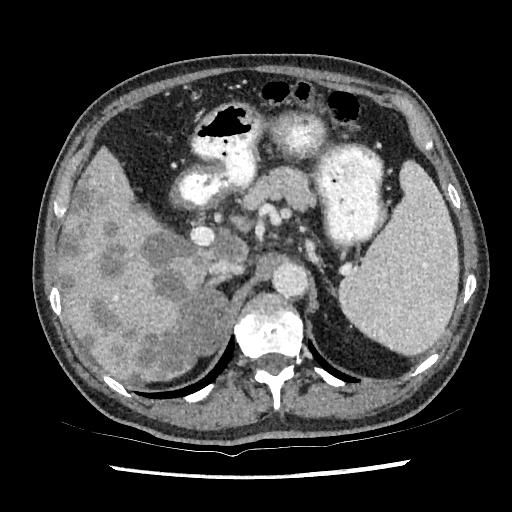 Abdomen, CT image

8 focal liver lesion regions are bounded by x1=130, y1=371, x2=141, y2=379; x1=211, y1=236, x2=245, y2=262; x1=89, y1=269, x2=192, y2=375; x1=129, y1=204, x2=137, y2=211; x1=60, y1=269, x2=74, y2=293; x1=60, y1=180, x2=98, y2=261; x1=93, y1=222, x2=128, y2=280; x1=141, y1=232, x2=203, y2=267. 4 liver regions are bounded by x1=239, y1=239, x2=250, y2=263; x1=60, y1=147, x2=219, y2=379; x1=212, y1=226, x2=235, y2=241; x1=62, y1=219, x2=73, y2=233.